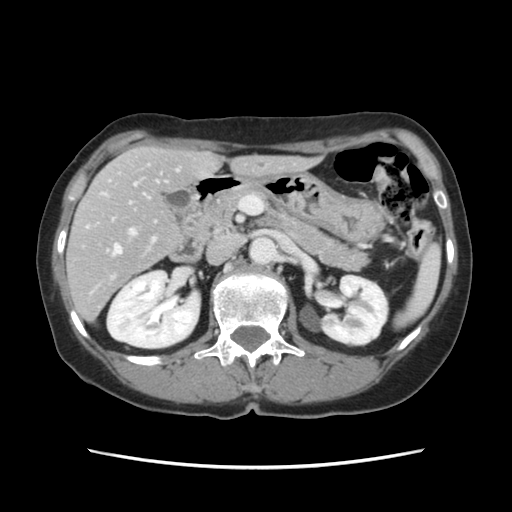
512x512 | CT slice | Liver
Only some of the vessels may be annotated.
Annotated regions:
- hepatic vessel: (134,183,136,185), (113,245,121,254), (152,238,154,240), (176,169,178,171), (103,194,106,195), (129,229,135,234)